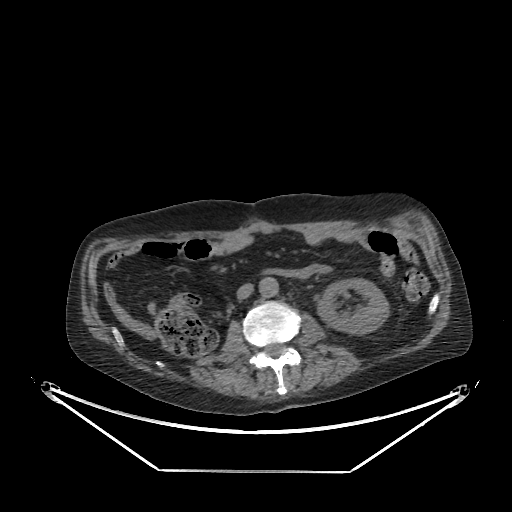 Image size 512x512 | CT image
Segmented structures:
* kidney: (left=315, top=278, right=388, bottom=335)